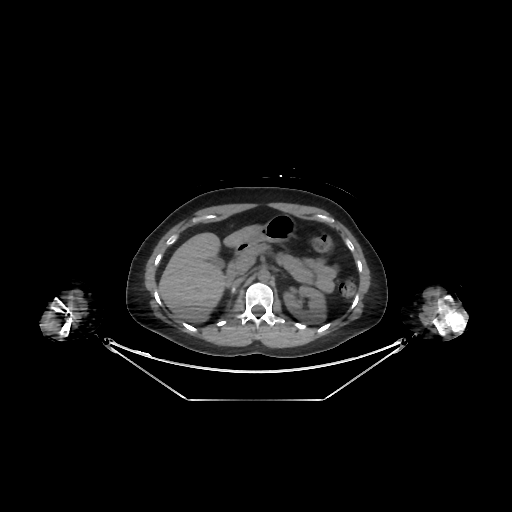

Abdomen | CT slice

Segmented structures:
* liver: 223:225:273:250, 154:233:227:323
* kidney: 283:283:325:323